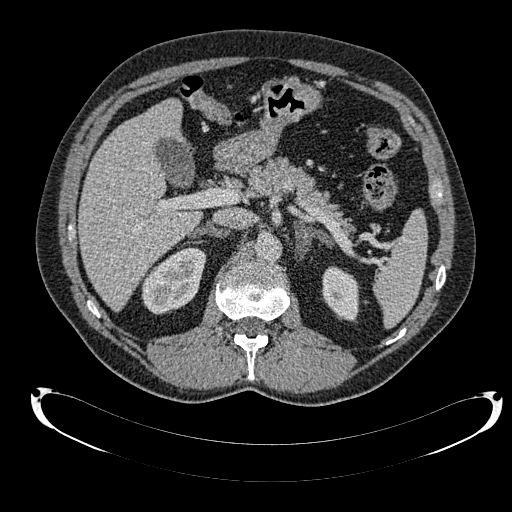 Computed tomography

kidney: 142, 248, 205, 313; 323, 267, 357, 319 | liver: 79, 100, 200, 309